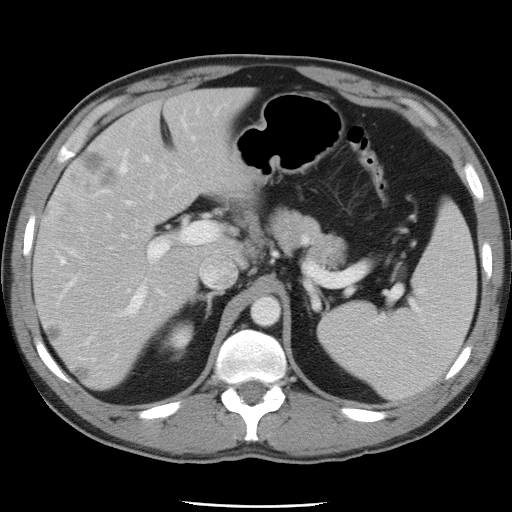 Image size 512x512 | CT image | Liver
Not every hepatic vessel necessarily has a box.
12 hepatic vessel regions are located at 200,265,227,287; 61,259,66,263; 144,157,147,159; 101,190,106,191; 120,162,124,171; 68,250,75,254; 148,239,169,262; 180,221,218,243; 118,284,146,315; 65,277,75,289; 126,200,132,205; 158,290,162,293.